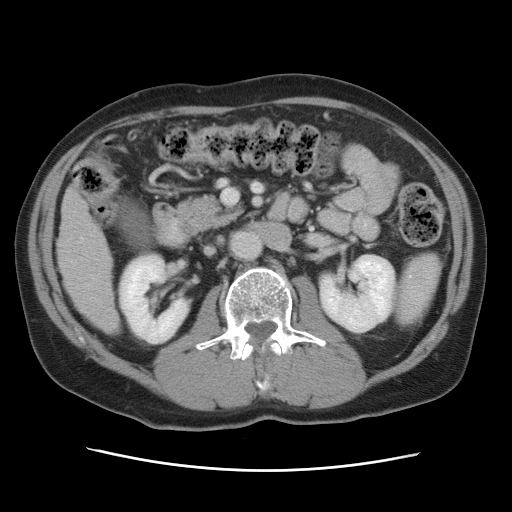 Abdomen. CT image.
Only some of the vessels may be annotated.
Hepatic vessel: bounding box 108,309,109,310; 86,285,88,286.